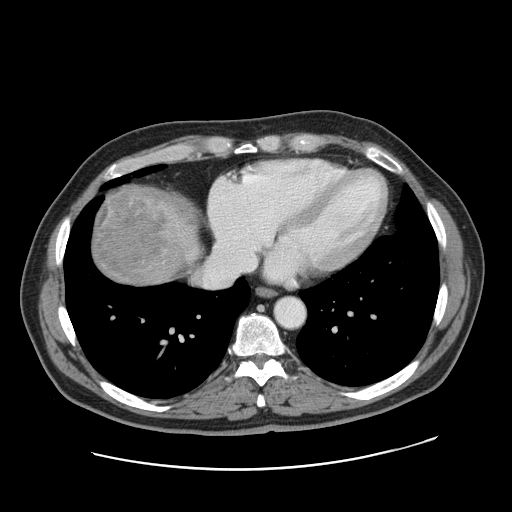
Image size 512x512 | CT image | Abdomen
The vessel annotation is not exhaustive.
Liver tumor — rect(95, 188, 164, 285).